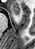
Hippocampus | MR

Segmented structures:
* anterior hippocampus: (12, 5, 20, 14)